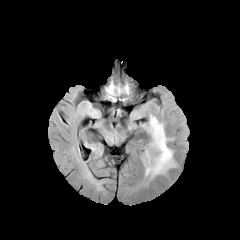
FLAIR magnetic resonance.
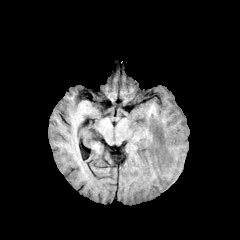
Same slice, T1-weighted MR image.
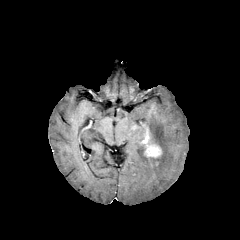
Same slice, post-contrast T1-weighted MR.
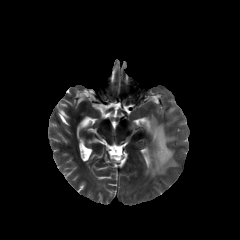
T2-weighted MR image.
Image size 240x240. Brain.
• edema: x1=136, y1=115, x2=174, y2=175
• enhancing tumor: x1=152, y1=146, x2=161, y2=156